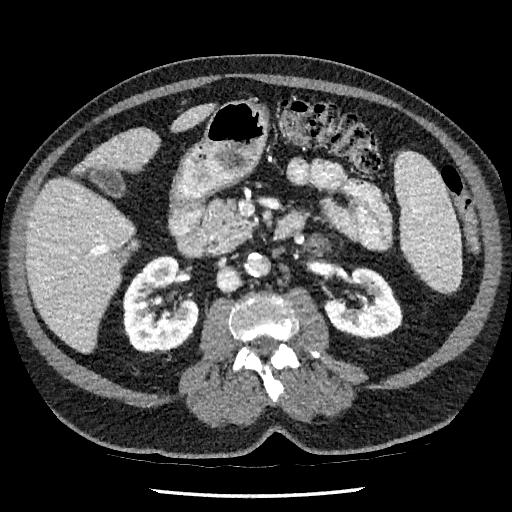 512x512; CT image

Kidney = rect(124, 257, 197, 350); rect(325, 269, 401, 336).
Hepatic lesion = rect(113, 250, 123, 261).
Liver = rect(72, 127, 159, 174); rect(26, 177, 138, 352); rect(172, 104, 213, 131).